Slice 345/761, CT image, Abdomen

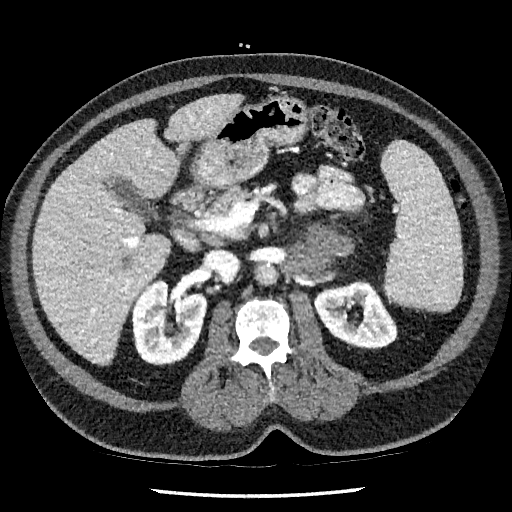 Liver — 165:94:242:146, 33:120:181:363.
Kidney — 133:280:206:363, 315:282:396:347.
Focal liver lesion — 122:257:132:271.